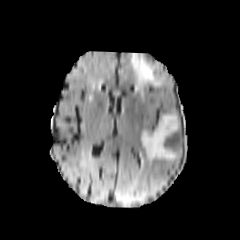
FLAIR magnetic resonance.
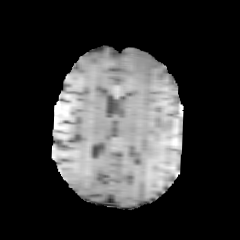
T1-weighted magnetic resonance of the same slice.
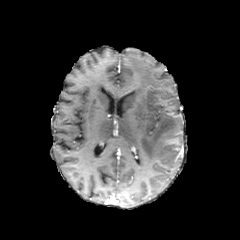
Same slice, post-contrast T1-weighted MR image.
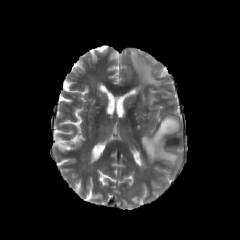
T2-weighted MRI of the same slice.
Head
<segmentation>
  <edema>[x1=130, y1=52, x2=162, y2=100], [x1=141, y1=113, x2=182, y2=165]</edema>
</segmentation>